Thorax; CT scan slice; 512x512 px 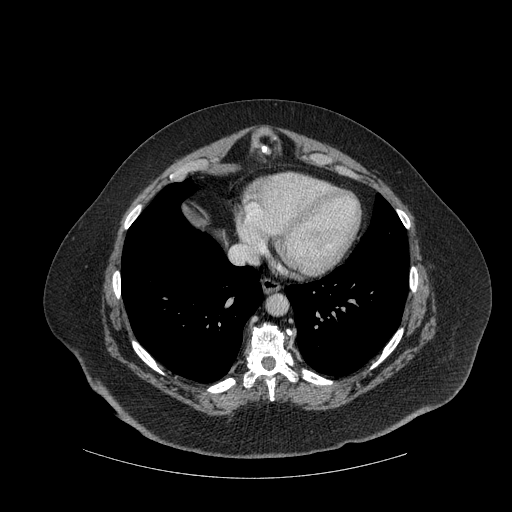
Segmented structures:
• bone: 208 378 234 392, 410 267 417 291, 132 341 163 374, 302 370 332 384, 371 329 402 368, 124 205 140 228, 113 271 120 298, 397 210 410 228, 244 324 297 400
• lung: 121 179 262 382, 286 193 409 376